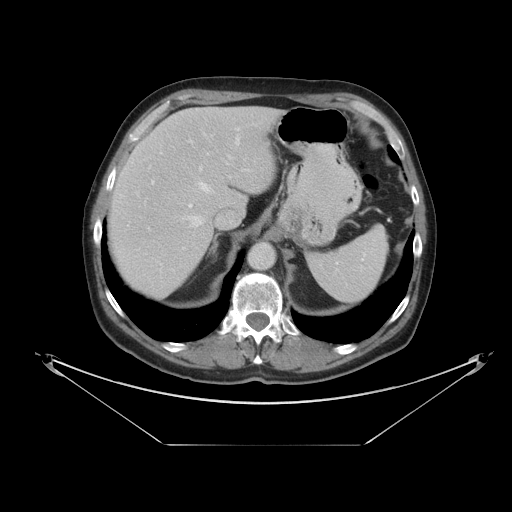

CT scan slice | 512x512 px
spleen: 307,226,388,302